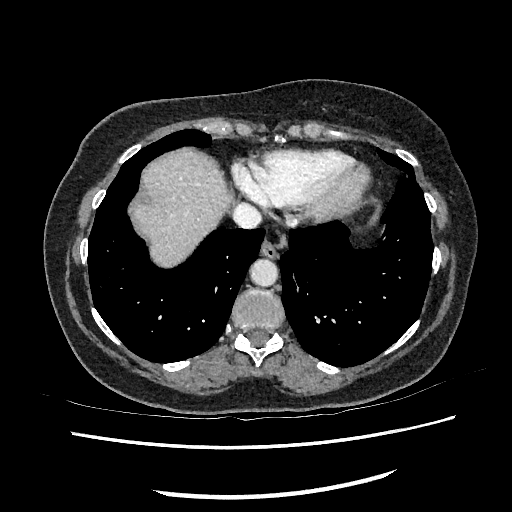

Computed tomography | Image size 512x512
Segmented structures:
- liver: x1=138, y1=149, x2=228, y2=264